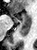

MR

The anterior hippocampus appears at bbox=[15, 13, 31, 22]. The posterior hippocampus lies within bbox=[18, 22, 30, 38].